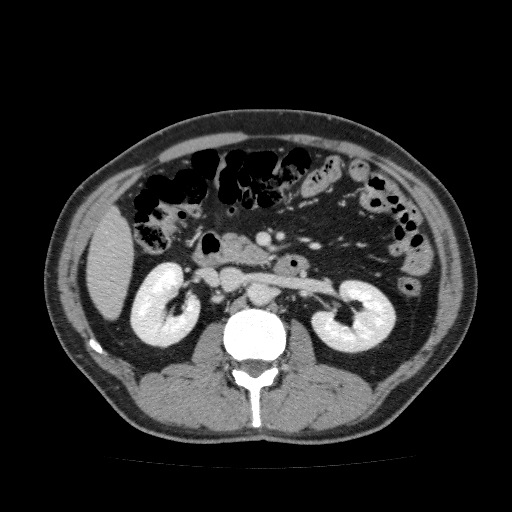 Liver. CT image. Image size 512x512.
liver:
  - 85 205 134 319
kidney:
  - 131 263 199 345
  - 312 281 394 351